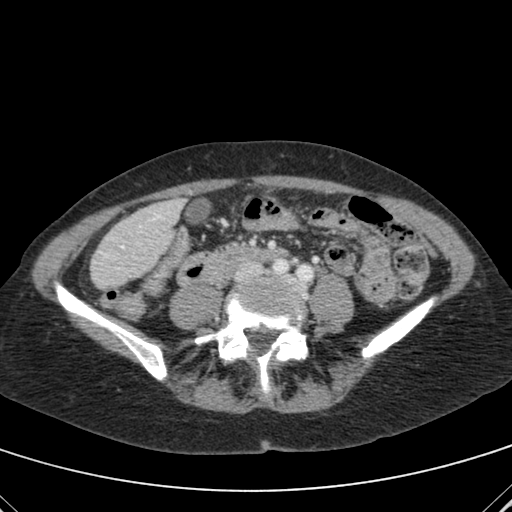
CT scan slice. 512x512 px. Abdomen.
Annotated regions:
• liver: (91,198,185,287)